Liver, CT scan slice, 512x512 px, Slice 272 of 689

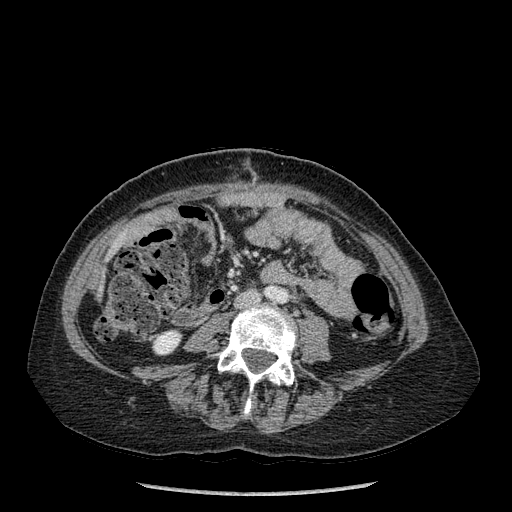
kidney:
  - bbox(154, 332, 180, 353)
liver:
  - bbox(100, 266, 105, 293)
  - bbox(108, 235, 122, 250)
bone:
  - bbox(215, 303, 296, 415)